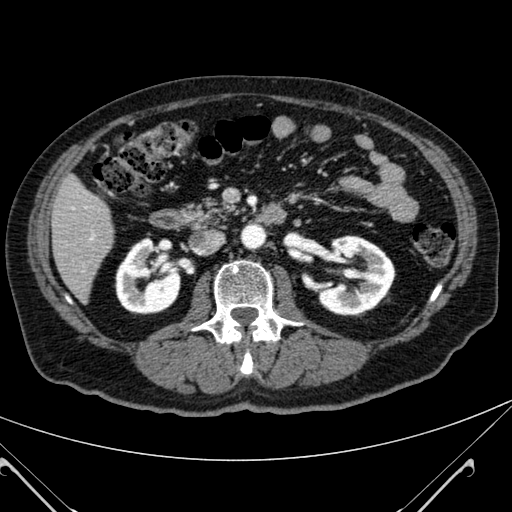
Liver | CT image
{
  "kidney": [
    "317, 236, 393, 313",
    "116, 239, 179, 312"
  ],
  "liver": [
    "51, 176, 112, 298"
  ]
}